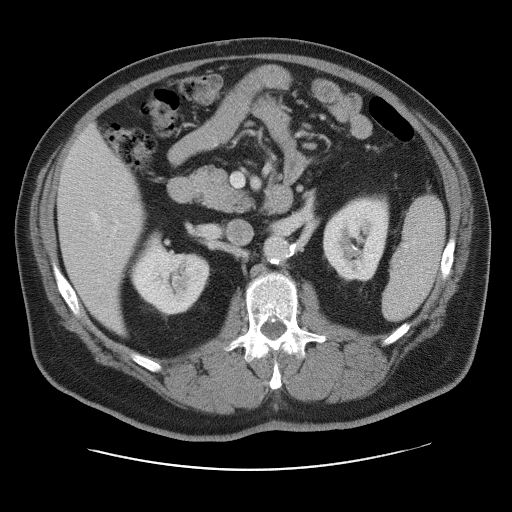

512x512, Liver, CT slice
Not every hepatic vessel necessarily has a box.
Hepatic vessel — bbox=[94, 226, 97, 229]; bbox=[231, 175, 243, 186]; bbox=[112, 220, 121, 232]; bbox=[91, 212, 98, 224].